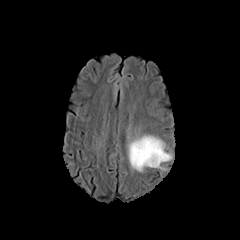
FLAIR MR image.
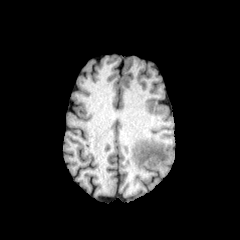
Same slice, T1-weighted MRI.
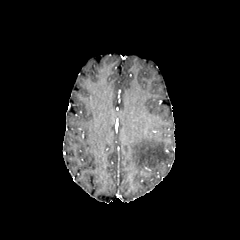
Same slice, post-contrast T1-weighted MR.
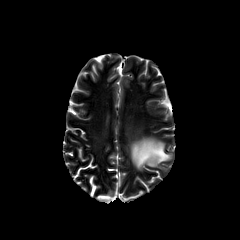
T2-weighted MRI.
* edema: x1=128, y1=135, x2=171, y2=170